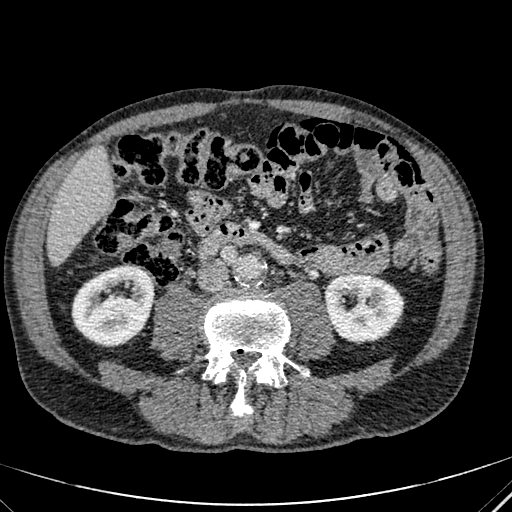 CT slice
kidney: 326,275,402,340; 73,267,153,344 | liver: 47,148,111,264